Computed tomography. Image size 512x512.
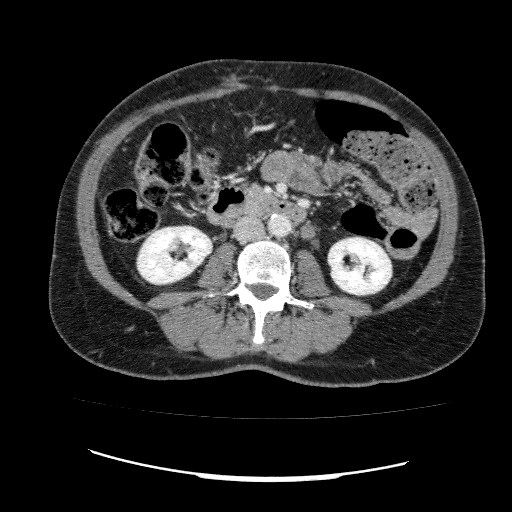 {"kidney": ["<bbox>328, 238, 391, 294</bbox>", "<bbox>138, 226, 211, 283</bbox>"]}